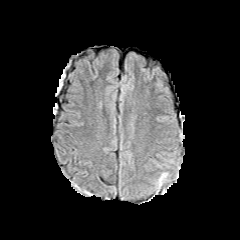
FLAIR magnetic resonance.
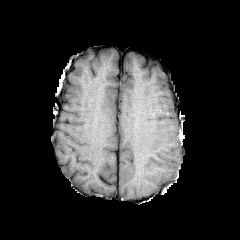
T1-weighted MRI.
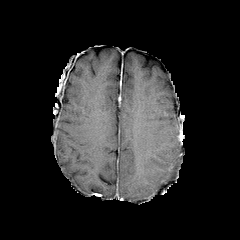
Post-contrast T1-weighted magnetic resonance.
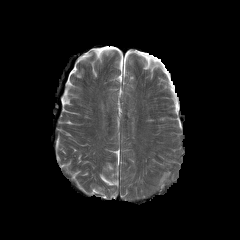
Same slice, T2-weighted MR image.
Brain
{
  "edema": [
    "x1=157, y1=174, x2=166, y2=186"
  ]
}